Head. Slice 51 of 155.
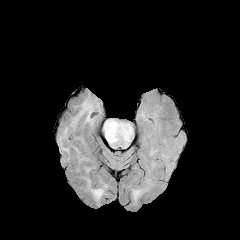
FLAIR MR image.
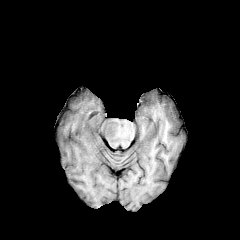
T1-weighted magnetic resonance.
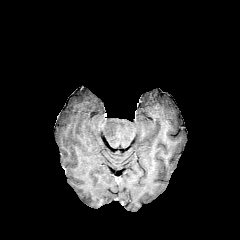
Post-contrast T1-weighted MR of the same slice.
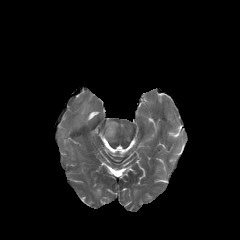
T2-weighted MR.
3 edema regions are located at 71 100 92 129, 58 129 67 140, 92 186 107 198.